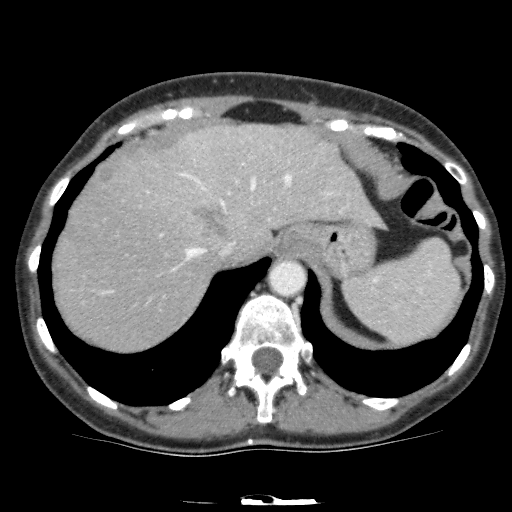
Liver. CT slice. Focal liver lesion at bbox=[189, 201, 227, 239]; bbox=[98, 165, 114, 181].
Liver at bbox=[54, 123, 385, 352].